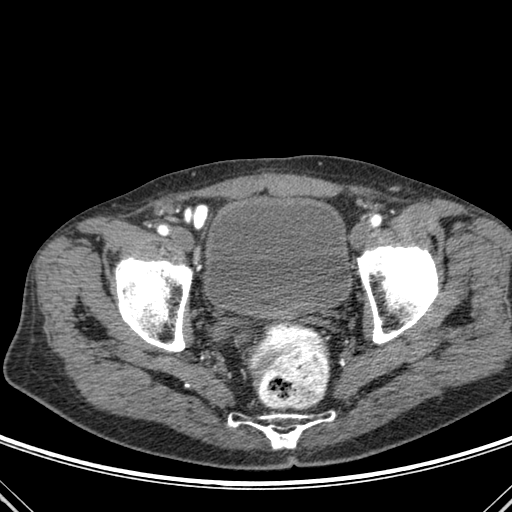

CT slice | Image size 512x512 | Lower abdomen
urinary_bladder:
  - 204:200:350:311
bone:
  - 228:411:335:448
  - 357:245:438:343
  - 115:256:192:351